CT scan slice. Image size 512x512. Liver. 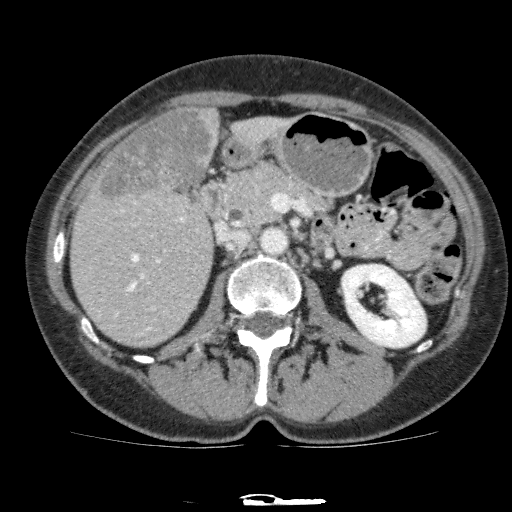

- liver: 194:106:220:146, 231:116:291:146, 70:168:213:348
- kidney: 342:264:425:347
- focal liver lesion: 98:107:216:201